CT scan slice | Chest | Image size 512x512 | Field of view 335x335 mm

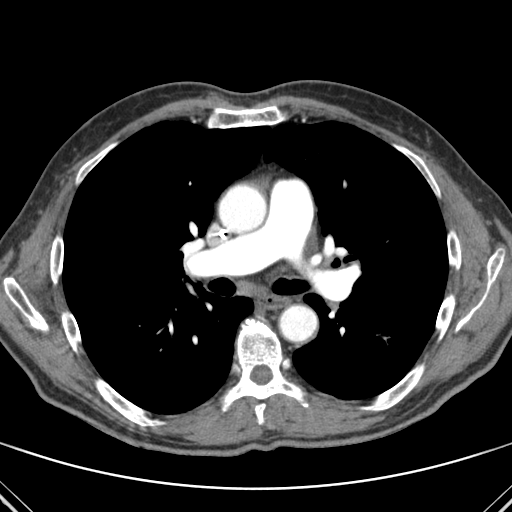
The lung is bounded by (62, 121, 447, 413). 15 bone regions appear at (447, 231, 461, 269), (96, 379, 162, 425), (396, 145, 439, 193), (190, 266, 202, 276), (222, 319, 307, 423), (76, 144, 114, 180), (62, 312, 80, 351), (362, 365, 424, 410), (209, 106, 284, 128), (50, 236, 63, 283), (228, 269, 244, 275), (436, 295, 454, 339), (487, 253, 503, 289), (455, 295, 485, 331), (4, 277, 48, 331).